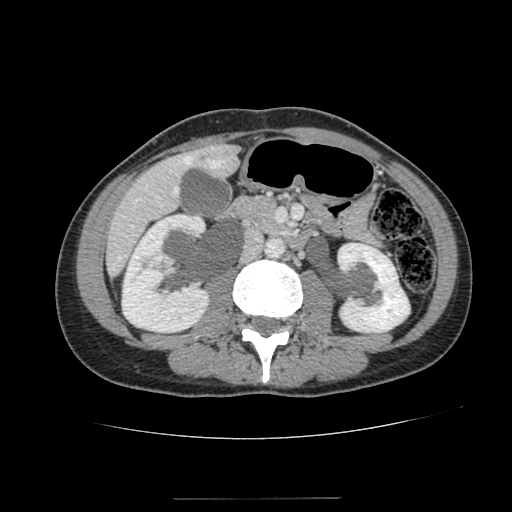

CT. Abdomen.
Segmented structures:
* kidney: x1=122, y1=215, x2=207, y2=331; x1=338, y1=243, x2=409, y2=332
* liver: x1=106, y1=143, x2=239, y2=278